FLAIR MR.
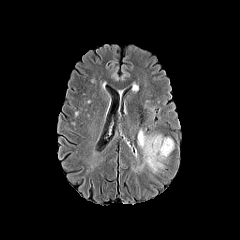
T1-weighted magnetic resonance.
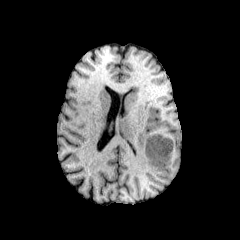
Post-contrast T1-weighted MR image.
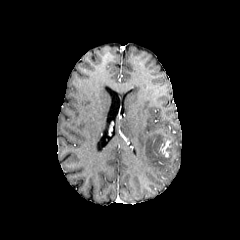
T2-weighted MRI.
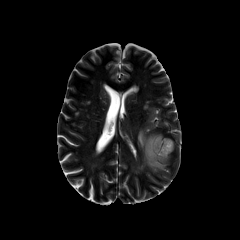
The edema is bounded by x1=138, y1=129, x2=166, y2=171. The enhancing tumor is at x1=161, y1=141, x2=170, y2=157.